240x240 | Head
FLAIR magnetic resonance.
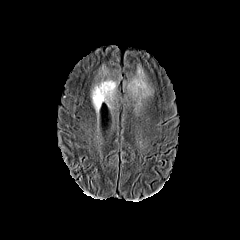
T1-weighted MRI.
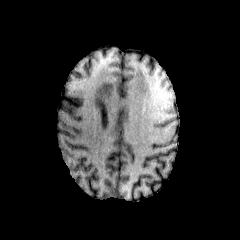
Post-contrast T1-weighted magnetic resonance.
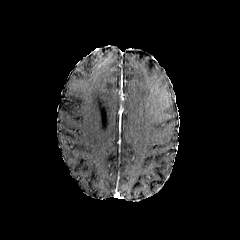
T2-weighted magnetic resonance.
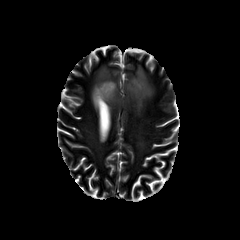
Edema = 91 80 118 115, 129 67 150 105.